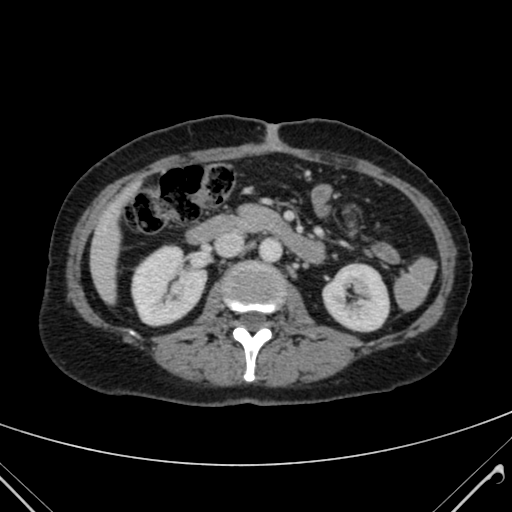
CT image.

Annotated regions:
• kidney: (133, 248, 204, 324), (324, 265, 388, 330)
• liver: (121, 181, 138, 202), (91, 207, 121, 298)